Slice index 52. Head.
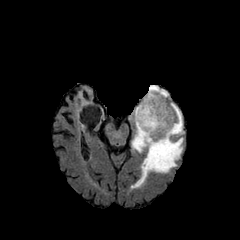
FLAIR magnetic resonance.
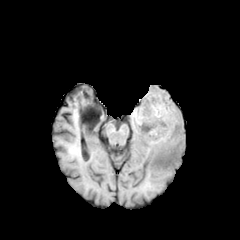
T1-weighted MR image.
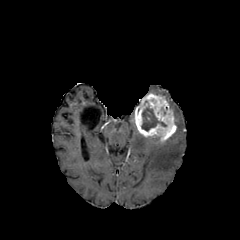
Post-contrast T1-weighted MRI of the same slice.
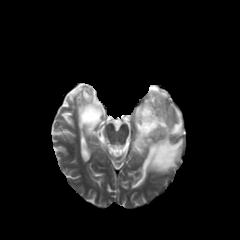
T2-weighted MR of the same slice.
enhancing_tumor:
  - <box>134,92,176,142</box>
edema:
  - <box>148,85,169,99</box>
  - <box>131,101,184,188</box>
non-enhancing_tumor_core:
  - <box>141,108,166,130</box>